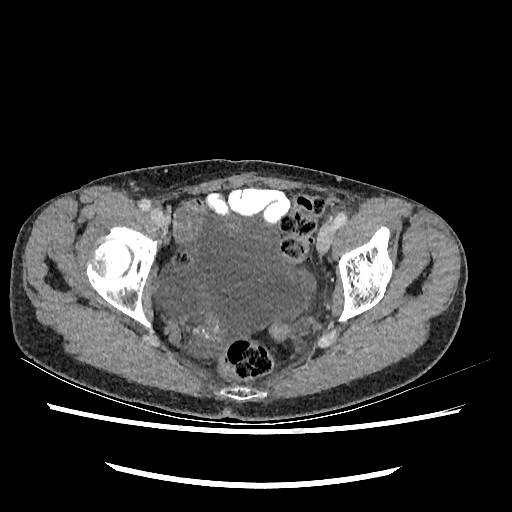 CT slice
{
  "urinary_bladder": [
    "[157, 210, 316, 341]"
  ]
}